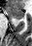
MRI slice
The anterior hippocampus is bounded by region(9, 8, 24, 19).